Slice 44 of 106, CT

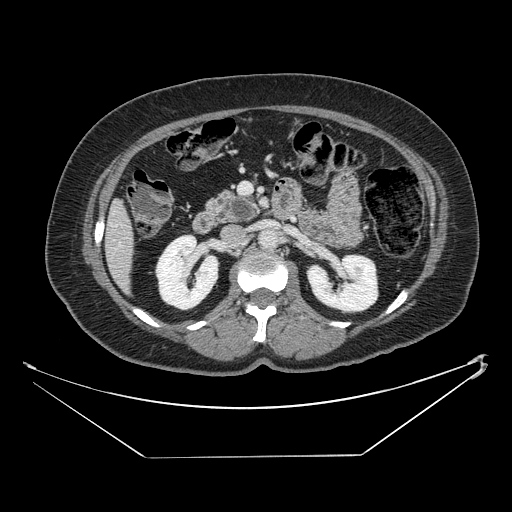 <segmentation>
  <pancreatic_tumor>rect(231, 199, 252, 219)</pancreatic_tumor>
  <pancreas>rect(205, 188, 259, 225)</pancreas>
</segmentation>